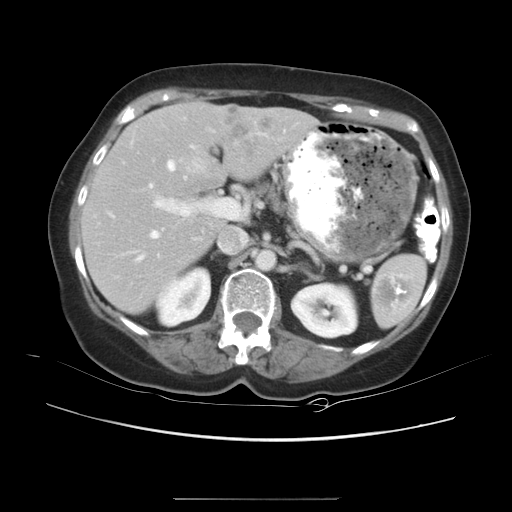
CT image
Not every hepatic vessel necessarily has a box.
Segmented structures:
• liver tumor: region(227, 109, 238, 122); region(263, 118, 271, 128); region(228, 123, 247, 138); region(129, 275, 148, 295)
• hepatic vessel (largest 15 of 21): region(115, 276, 118, 278); region(167, 160, 175, 170); region(193, 158, 203, 170); region(255, 133, 267, 136); region(193, 238, 201, 239); region(148, 184, 152, 189); region(120, 250, 144, 261); region(190, 145, 194, 148); region(279, 138, 282, 140); region(209, 129, 214, 132); region(196, 150, 198, 153); region(249, 134, 253, 135); region(153, 196, 159, 208); region(150, 229, 162, 238); region(108, 212, 114, 218)